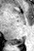

34x51. MRI slice. Posterior hippocampus: box(7, 38, 22, 44).